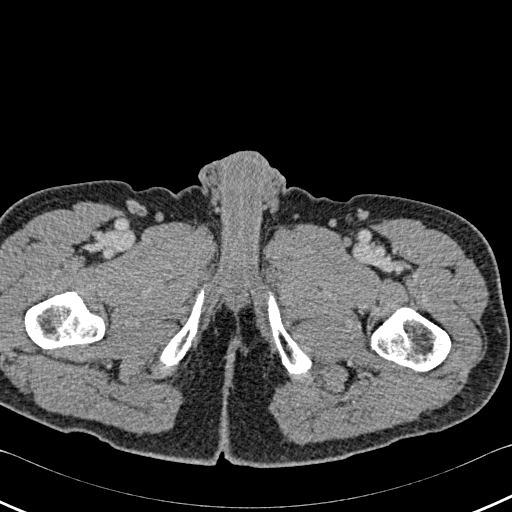 CT
4 bone regions are located at box=[268, 292, 310, 376]; box=[371, 308, 450, 370]; box=[161, 289, 203, 366]; box=[25, 292, 104, 348].